CT 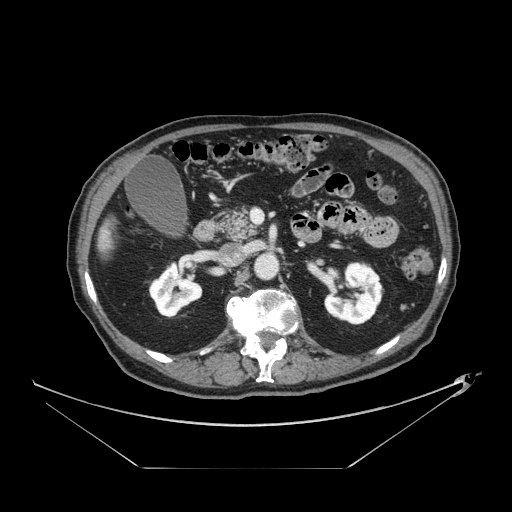 Pancreas = {"x1": 219, "y1": 211, "x2": 256, "y2": 240}.